FLAIR MRI.
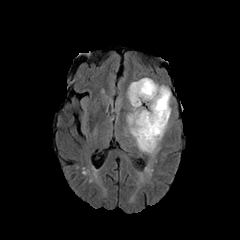
T1-weighted magnetic resonance.
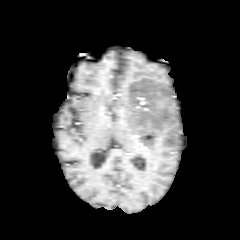
Post-contrast T1-weighted magnetic resonance.
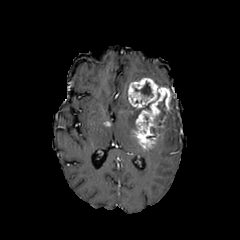
T2-weighted magnetic resonance.
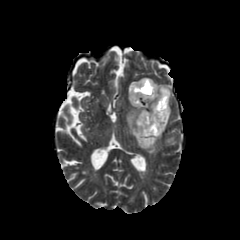
240x240 px.
{
  "edema": [
    "bbox=[126, 90, 171, 155]"
  ],
  "enhancing_tumor": [
    "bbox=[128, 78, 170, 148]"
  ],
  "non-enhancing_tumor_core": [
    "bbox=[151, 95, 166, 132]",
    "bbox=[140, 82, 152, 102]",
    "bbox=[141, 101, 154, 112]"
  ]
}